FLAIR MR.
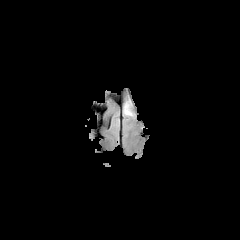
T1-weighted MRI.
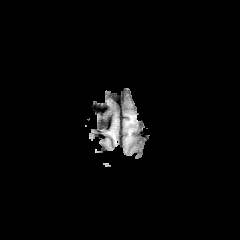
Post-contrast T1-weighted MRI.
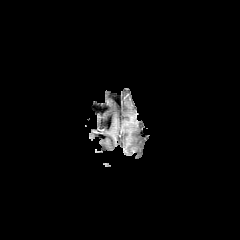
T2-weighted MRI.
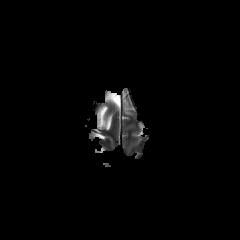
240x240.
The edema lies within {"x1": 123, "y1": 101, "x2": 131, "y2": 115}.